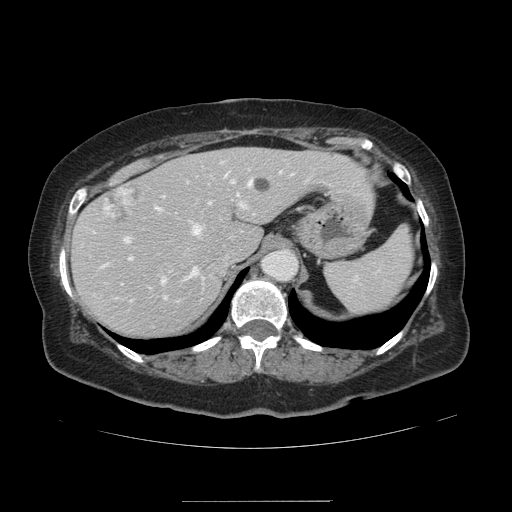
CT image; Abdomen
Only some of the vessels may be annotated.
{
  "partial": true,
  "liver_tumor": [
    "91,186,135,226",
    "251,178,271,192"
  ],
  "hepatic_vessel": {
    "n_total": 16,
    "boxes": [
      "160,276,164,283",
      "238,202,245,206",
      "163,295,166,298",
      "306,178,308,180",
      "208,200,211,203",
      "177,299,179,300",
      "247,180,251,185",
      "191,225,200,233",
      "224,173,227,176",
      "103,264,106,265",
      "123,236,129,242",
      "156,206,160,210",
      "128,256,131,259",
      "230,180,233,182",
      "161,195,163,196"
    ]
  }
}